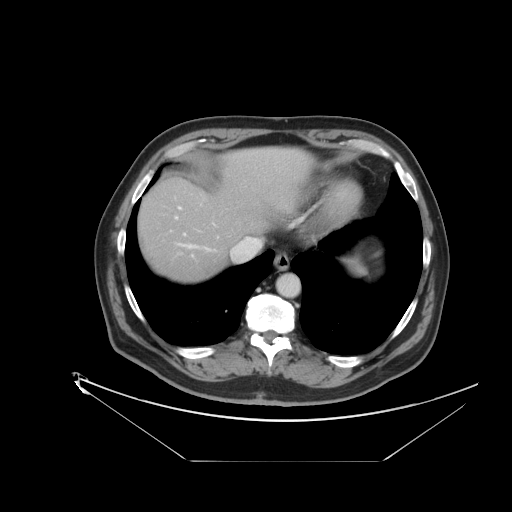

CT image, Abdomen
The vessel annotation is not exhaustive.
Segmented structures:
* hepatic vessel: bbox(204, 247, 208, 249); bbox(179, 207, 180, 208); bbox(175, 216, 177, 218); bbox(178, 244, 196, 248)